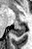
MRI slice. 32x49 px.

<segmentation>
  <posterior_hippocampus>bbox=[13, 26, 25, 37]</posterior_hippocampus>
</segmentation>